Abdomen | CT | Slice 516 of 685 | Image width 700 mm
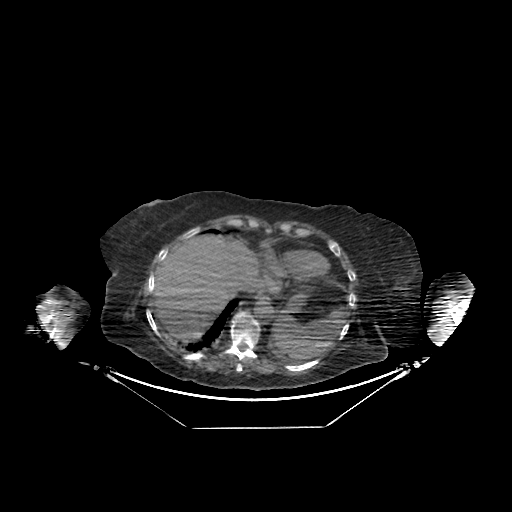
liver: (x1=153, y1=234, x2=266, y2=344)